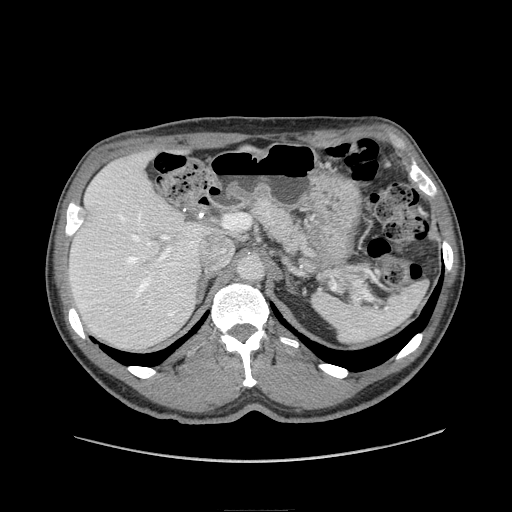

CT scan slice. pancreas: bbox=[251, 199, 333, 266]